FLAIR MR.
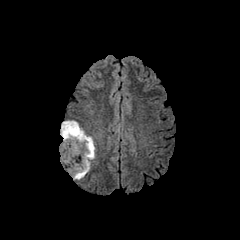
T1-weighted MRI.
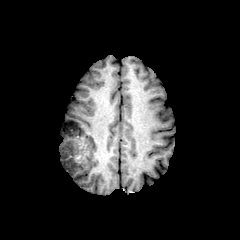
Post-contrast T1-weighted magnetic resonance.
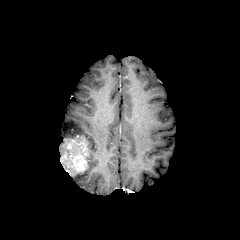
T2-weighted magnetic resonance.
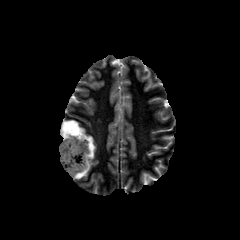
Head.
The non-enhancing tumor core is at (x1=62, y1=122, x2=87, y2=150). The enhancing tumor appears at (x1=61, y1=138, x2=87, y2=175). The edema is located at (x1=62, y1=120, x2=96, y2=179).